Image size 512x512, Field of view 361x361 mm, Slice 16 of 37, Computed tomography
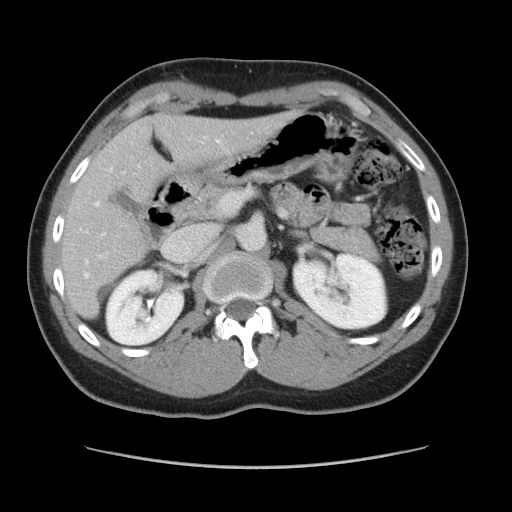 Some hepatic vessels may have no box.
Findings:
- hepatic vessel: <box>80,228,87,232</box>, <box>102,232,105,236</box>, <box>138,165,140,167</box>, <box>95,202,99,205</box>, <box>85,273,89,277</box>, <box>199,137,207,143</box>, <box>99,252,107,257</box>, <box>85,260,88,264</box>, <box>216,139,225,150</box>, <box>122,172,125,173</box>, <box>107,167,112,172</box>